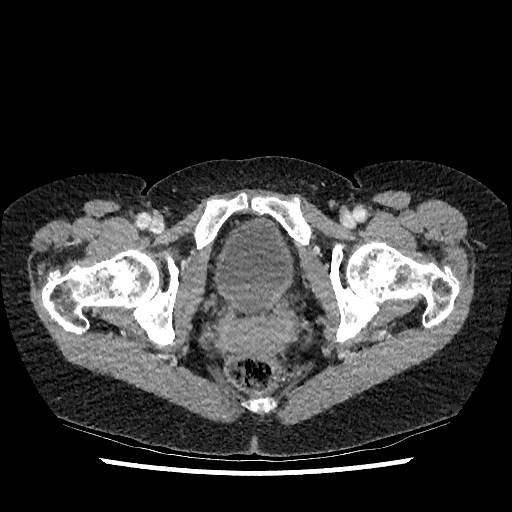 512x512 | CT scan slice

The urinary bladder lies within <bbox>211, 214, 296, 297</bbox>.